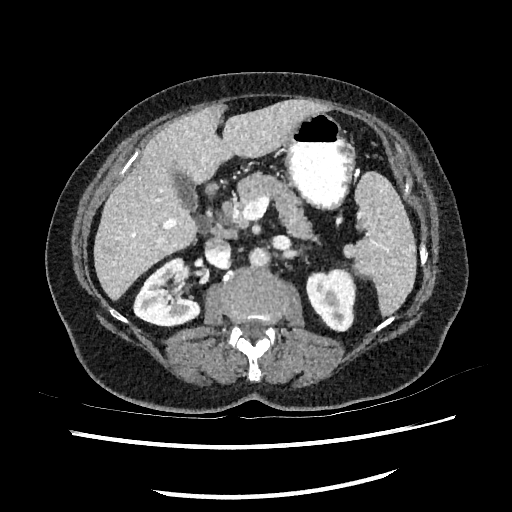
CT slice
Segmented structures:
- liver lesion: region(102, 239, 117, 255)
- liver: region(94, 99, 323, 298)
- kidney: region(134, 259, 199, 325); region(307, 270, 354, 330)